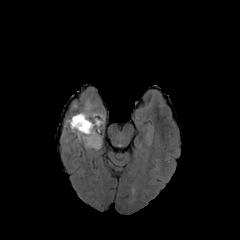
FLAIR MR image.
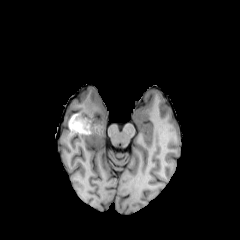
Same slice, T1-weighted MRI.
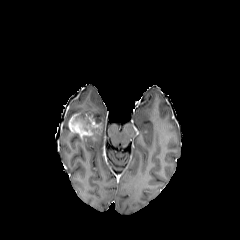
Post-contrast T1-weighted MRI.
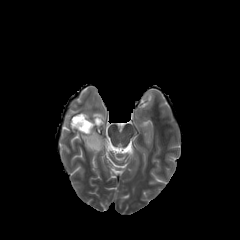
T2-weighted MR of the same slice.
Brain
Findings:
* enhancing tumor: 68,114,95,137
* edema: 63,98,105,151
* non-enhancing tumor core: 78,114,89,123